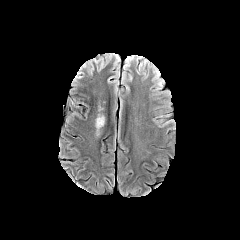
FLAIR MR.
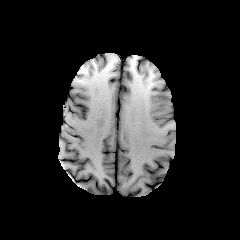
T1-weighted MRI.
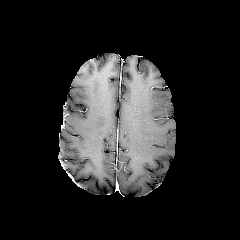
Post-contrast T1-weighted MRI.
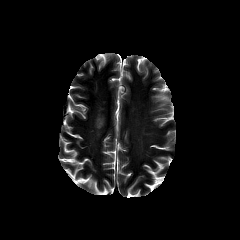
T2-weighted magnetic resonance.
Edema: (95,116,103,129).